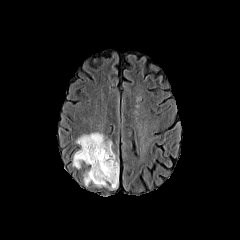
FLAIR magnetic resonance.
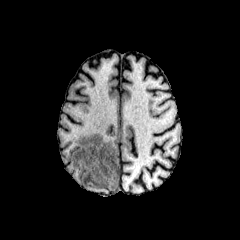
Same slice, T1-weighted MRI.
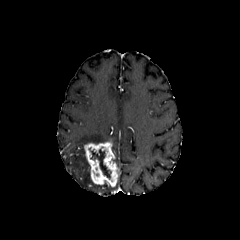
Post-contrast T1-weighted magnetic resonance.
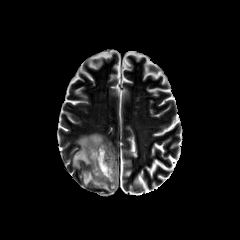
T2-weighted MR.
Non-enhancing tumor core = 89,148,111,178.
Enhancing tumor = 84,140,119,187.
Edema = 72,133,104,168; 83,171,93,186.